Image size 512x512. Computed tomography.

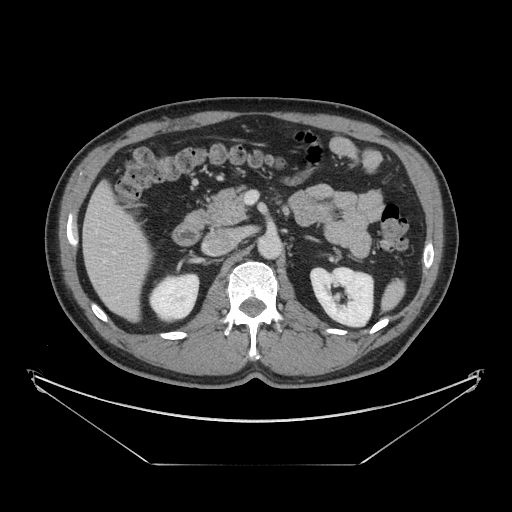

pancreas:
  - bbox(205, 186, 246, 226)